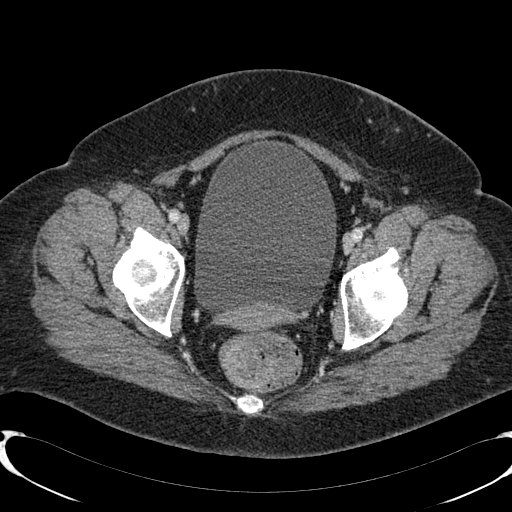

Computed tomography
urinary bladder: bbox=[195, 140, 335, 310]